CT; Slice index 18; 512x512 px
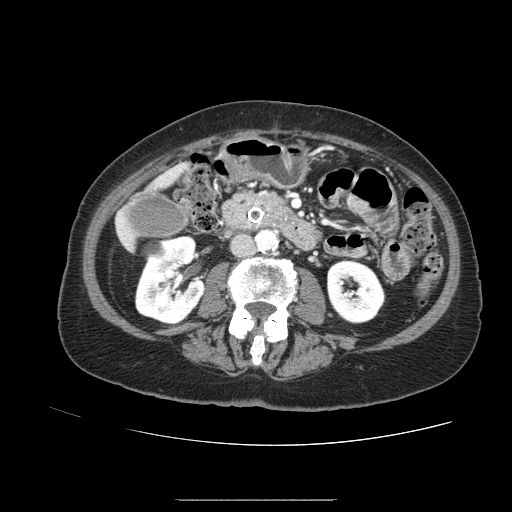

pancreas:
  - rect(234, 192, 296, 220)